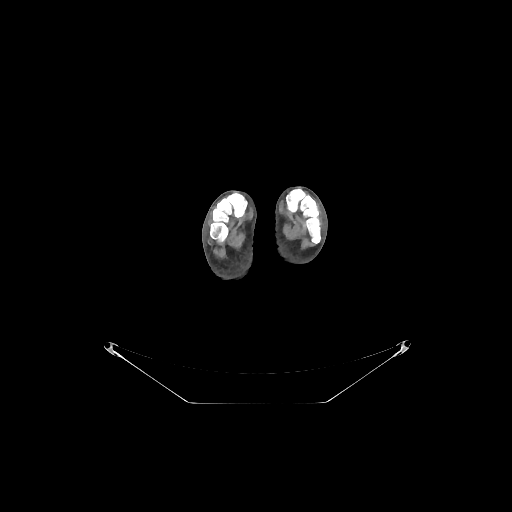
CT scan slice. 2 bone regions are located at <bbox>286, 189, 320, 243</bbox>, <bbox>210, 193, 246, 241</bbox>.